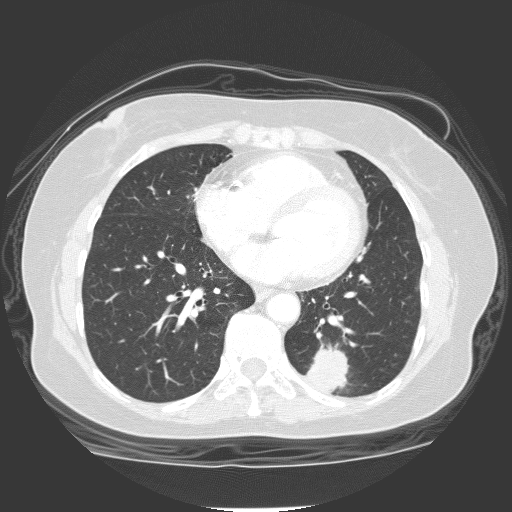
CT scan slice. Chest. 512x512.
Lung tumor at bbox=[308, 349, 349, 390].